Cardiac. Magnetic resonance. Field of view 400x400 mm. 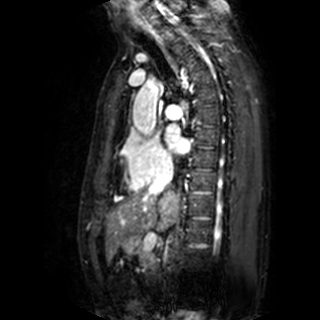
Left atrium = bbox=[164, 124, 189, 153].